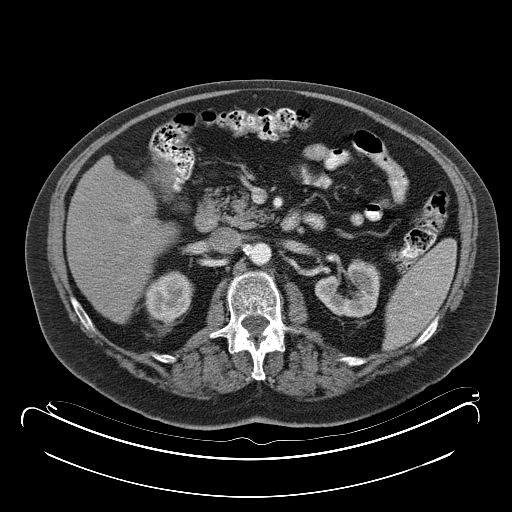
512x512, CT image
colon tumor: [x1=148, y1=153, x2=174, y2=190]